Hippocampus; MRI

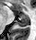
{
  "anterior_hippocampus": [
    "box(18, 14, 28, 18)"
  ],
  "posterior_hippocampus": [
    "box(15, 19, 28, 26)"
  ]
}